320x320 px | MR image 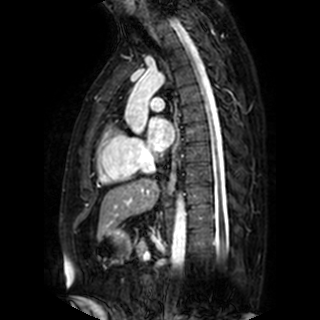

left atrium: rect(148, 117, 173, 150)